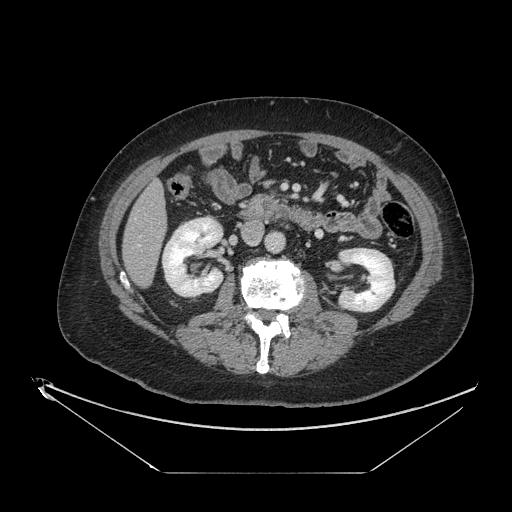

CT image | Image size 512x512
pancreas: 255, 196, 277, 214